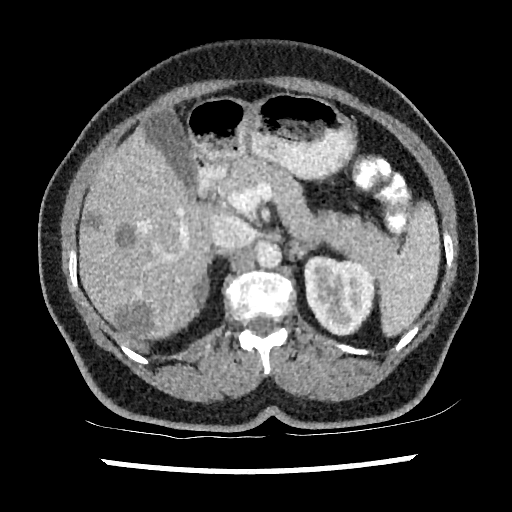 CT image
• hepatic lesion: [115,304,153,338], [83,213,101,230], [116,225,134,246], [194,280,206,303]
• liver: [79,128,211,339]
• kidney: [305,257,373,334]